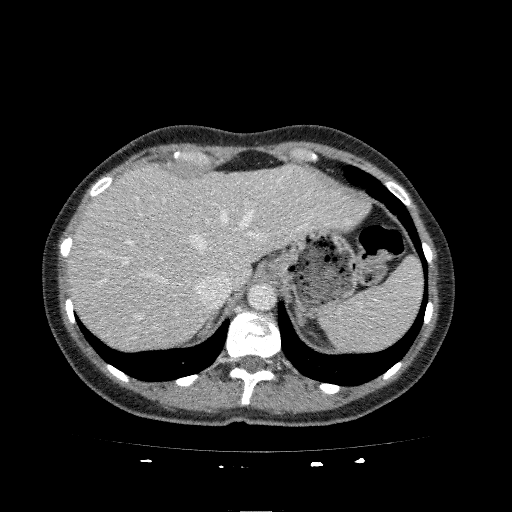
CT scan slice. 512x512 px.
Segmented structures:
* liver: box=[68, 164, 370, 349]